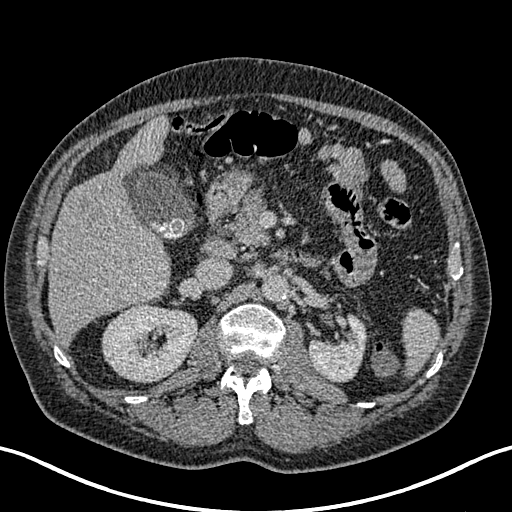 CT image. 512x512 px.
2 kidney regions are bounded by <box>103,305,196,381</box>, <box>309,316,365,381</box>. 2 liver lesion regions appear at <box>78,198,88,208</box>, <box>87,209,98,220</box>. The liver is bounded by <box>49,117,171,345</box>.